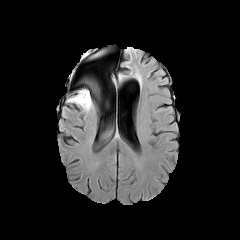
FLAIR MR.
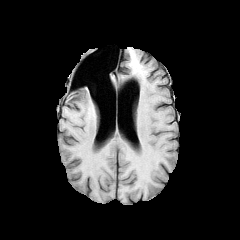
T1-weighted MRI.
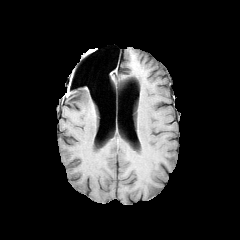
Same slice, post-contrast T1-weighted magnetic resonance.
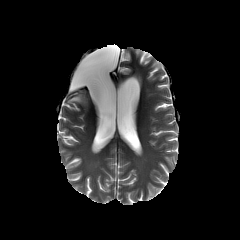
T2-weighted MR of the same slice.
Brain.
Edema — l=67, t=89, r=93, b=112.